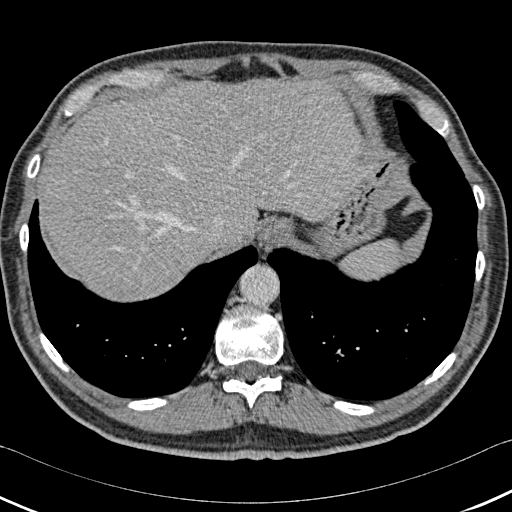

CT scan slice

{
  "liver": [
    "[38, 78, 369, 300]"
  ],
  "lung": [
    "[266, 95, 477, 403]",
    "[27, 199, 258, 398]"
  ],
  "bone": [
    "[476, 251, 484, 280]",
    "[20, 224, 28, 251]",
    "[40, 333, 68, 371]",
    "[223, 376, 281, 407]",
    "[424, 353, 455, 384]",
    "[27, 155, 39, 177]",
    "[473, 185, 484, 209]",
    "[216, 307, 283, 365]",
    "[334, 401, 374, 415]",
    "[432, 116, 448, 136]",
    "[128, 398, 166, 410]"
  ]
}